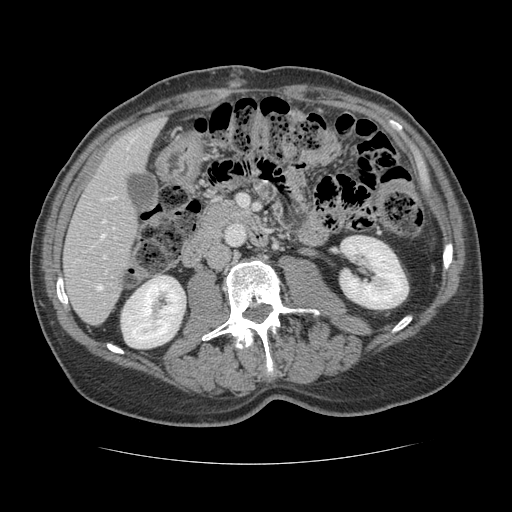
Liver. CT.
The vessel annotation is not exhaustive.
hepatic_vessel:
  - bbox(103, 255, 105, 257)
  - bbox(131, 138, 134, 141)
  - bbox(103, 220, 105, 222)
  - bbox(127, 146, 128, 149)
  - bbox(97, 284, 102, 289)
  - bbox(101, 234, 105, 237)
  - bbox(113, 227, 114, 228)
  - bbox(111, 196, 116, 198)